FLAIR MR image.
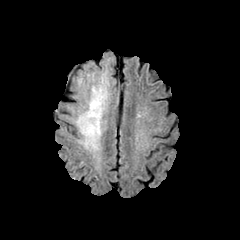
T1-weighted MRI.
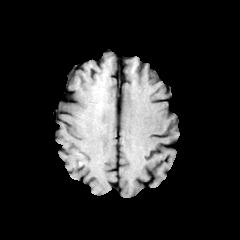
Post-contrast T1-weighted MR.
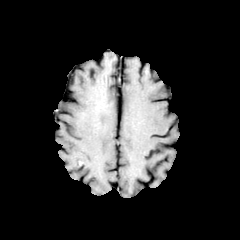
T2-weighted MR image.
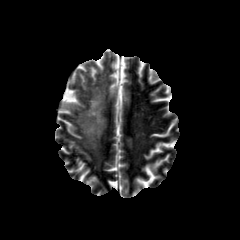
240x240.
2 edema regions are bounded by (x1=76, y1=100, x2=102, y2=150), (x1=91, y1=87, x2=106, y2=113). The non-enhancing tumor core is located at (x1=86, y1=89, x2=104, y2=128).